FLAIR MR image.
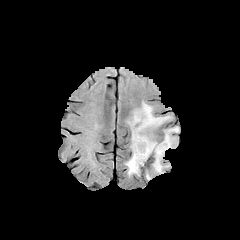
T1-weighted MRI.
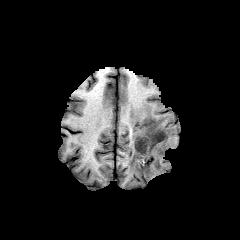
Post-contrast T1-weighted MR image.
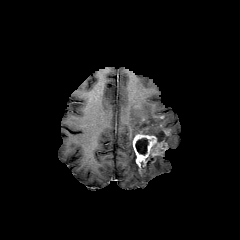
T2-weighted MR.
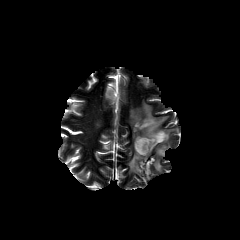
Brain; Image size 240x240
Non-enhancing tumor core: box=[137, 128, 163, 143]; box=[150, 145, 165, 155]; box=[135, 138, 147, 154].
Enhancing tumor: box=[132, 134, 156, 166].
Edema: box=[126, 149, 139, 174]; box=[140, 148, 164, 171]; box=[130, 103, 178, 148].